CT slice; Liver; Slice index 123

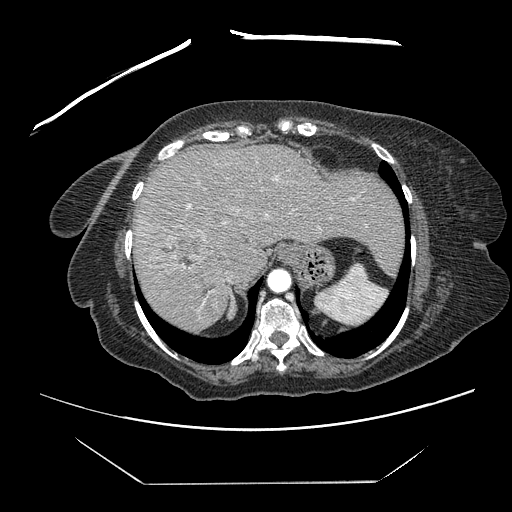 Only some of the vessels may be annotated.
Hepatic vessel at <box>188,205,190,207</box>, <box>366,224,368,227</box>.
Liver tumor at <box>176,228,205,260</box>.